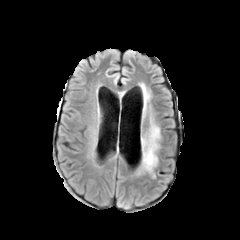
FLAIR MRI.
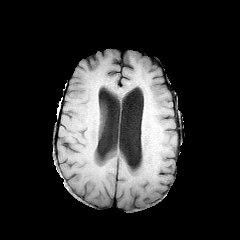
T1-weighted MR.
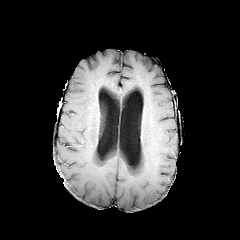
Post-contrast T1-weighted MR.
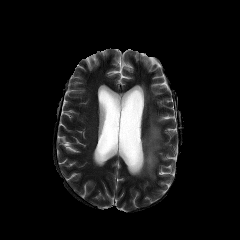
T2-weighted MR.
<segmentation>
  <edema>136, 117, 160, 177; 142, 86, 150, 101</edema>
</segmentation>